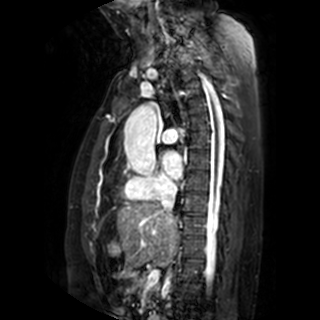
Cardiac | MRI slice

Segmented structures:
* left atrium: 163:153:182:178